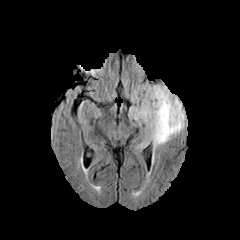
FLAIR MRI.
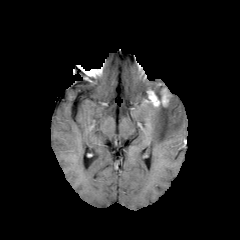
T1-weighted MR.
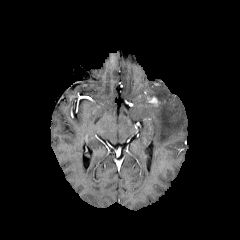
Post-contrast T1-weighted MRI.
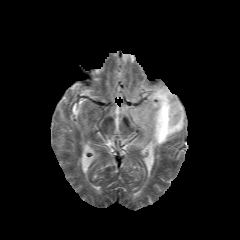
T2-weighted MR image.
240x240.
The edema is at 128 85 185 148. The enhancing tumor is bounded by 145 90 159 108.